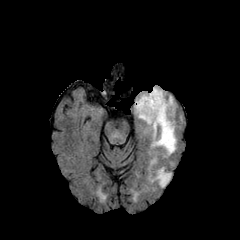
FLAIR MR.
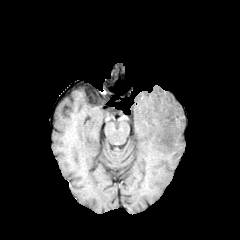
T1-weighted MRI.
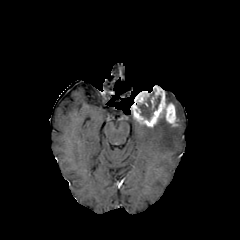
Post-contrast T1-weighted magnetic resonance of the same slice.
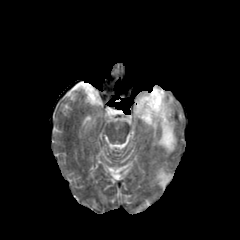
Same slice, T2-weighted MRI.
Brain, Image size 240x240
Findings:
- non-enhancing tumor core: (154,96,160,109), (137,97,152,119)
- edema: (156,167,171,186), (151,119,177,154)
- enhancing tumor: (132,86,175,127)